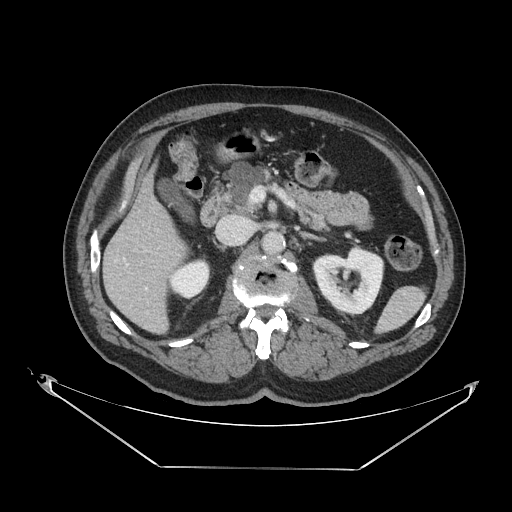
CT scan slice; 512x512 px
pancreas: x1=296 y1=200 x2=331 y2=233, x1=223 y1=161 x2=273 y2=211 | pancreatic tumor: x1=226 y1=163 x2=262 y2=203